Head. 240x240 px.
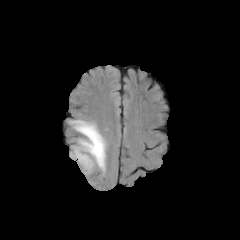
FLAIR MR image.
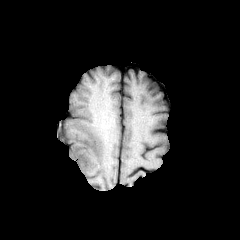
Same slice, T1-weighted MR image.
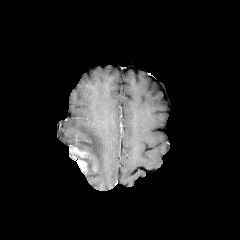
Post-contrast T1-weighted MR image.
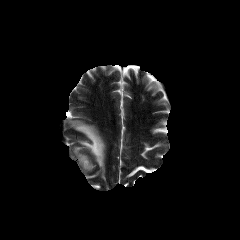
Same slice, T2-weighted MRI.
The enhancing tumor is at x1=70, y1=147, x2=87, y2=172. 2 edema regions are bounded by x1=69, y1=120, x2=105, y2=169; x1=84, y1=156, x2=93, y2=169.